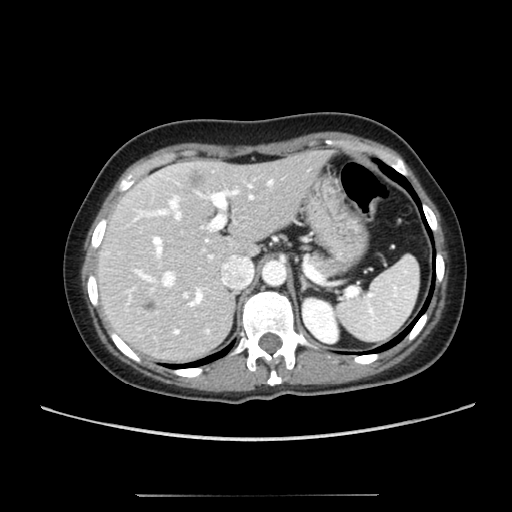 512x512 px, CT, Abdomen

Kidney at box(303, 299, 337, 342).
Liver at box(97, 148, 338, 359).
Liver lesion at box(155, 269, 163, 276); box(172, 264, 183, 276); box(195, 306, 205, 314); box(142, 296, 156, 312); box(187, 169, 204, 187).